Slice 86/155
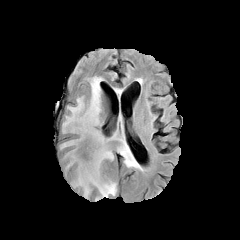
FLAIR MR image.
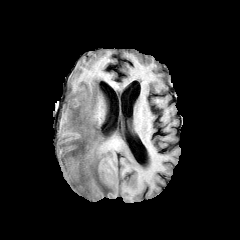
T1-weighted magnetic resonance of the same slice.
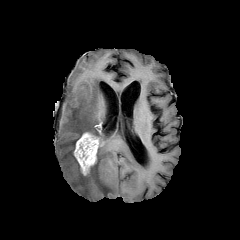
Same slice, post-contrast T1-weighted MRI.
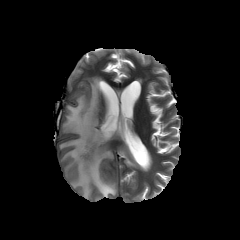
T2-weighted MRI of the same slice.
Non-enhancing tumor core: bounding box <bbox>82, 144, 92, 159</bbox>.
Enhancing tumor: bounding box <bbox>74, 132, 99, 174</bbox>.
Edema: bounding box <bbox>118, 124, 135, 166</bbox>, <bbox>60, 133, 117, 201</bbox>, <bbox>62, 76, 103, 136</bbox>.